Slice 61 of 155.
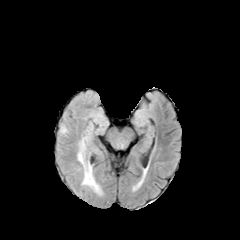
FLAIR MRI.
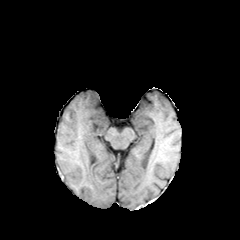
T1-weighted MRI of the same slice.
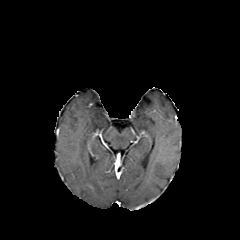
Post-contrast T1-weighted MR image.
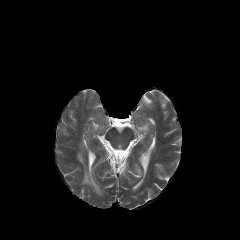
T2-weighted MR of the same slice.
The edema is at box=[78, 142, 100, 193].